Slice 61 of 155
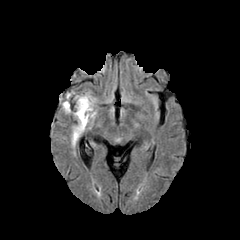
FLAIR MRI.
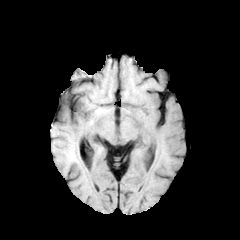
T1-weighted MR.
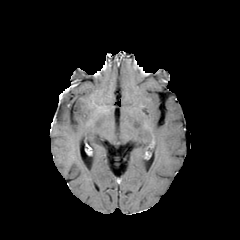
Post-contrast T1-weighted MR.
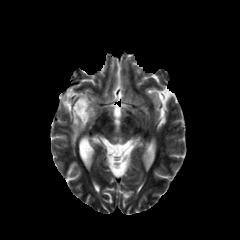
T2-weighted MRI of the same slice.
edema: 61, 91, 97, 148